240x240 | Slice 131/155
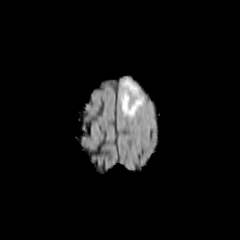
FLAIR magnetic resonance.
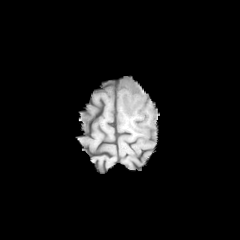
Same slice, T1-weighted MRI.
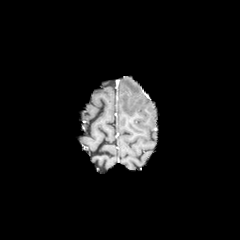
Post-contrast T1-weighted MR image of the same slice.
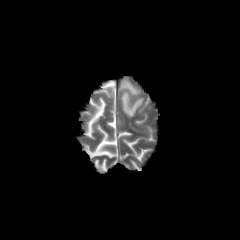
T2-weighted MR image.
2 edema regions are bounded by box=[122, 79, 139, 94]; box=[121, 91, 143, 116].